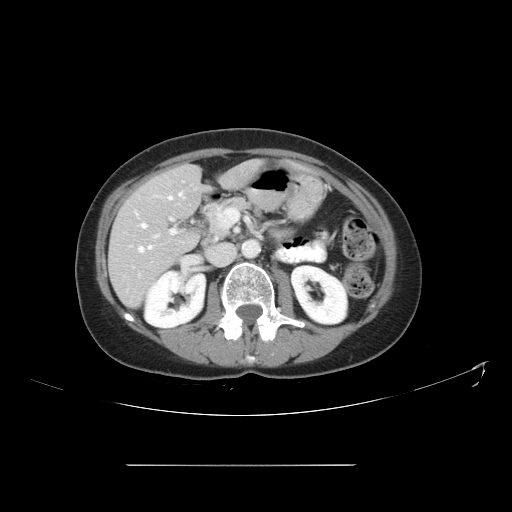
CT scan slice
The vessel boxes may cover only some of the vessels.
{
  "hepatic_vessel": [
    "[x1=138, y1=274, x2=140, y2=276]",
    "[x1=168, y1=196, x2=172, y2=199]",
    "[x1=154, y1=234, x2=158, y2=237]",
    "[x1=179, y1=192, x2=184, y2=198]",
    "[x1=139, y1=246, x2=144, y2=251]",
    "[x1=141, y1=223, x2=146, y2=227]",
    "[x1=148, y1=245, x2=151, y2=249]",
    "[x1=135, y1=211, x2=138, y2=215]"
  ]
}